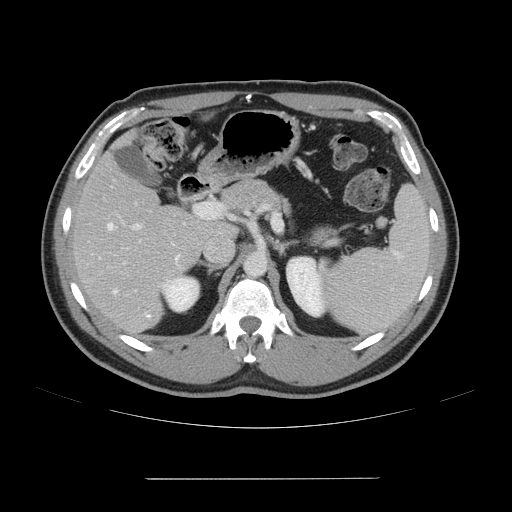 Computed tomography | 512x512 px | Abdomen
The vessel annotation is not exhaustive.
6 hepatic vessel regions appear at 108:223:116:229, 132:224:140:229, 113:290:117:293, 122:262:125:264, 99:257:100:258, 135:202:136:204.